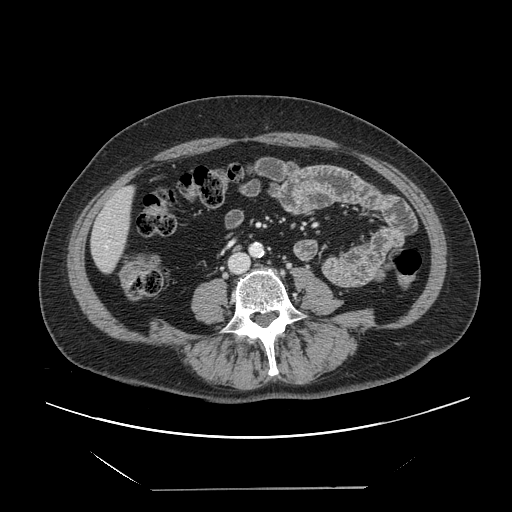

CT scan slice. 512x512 px.
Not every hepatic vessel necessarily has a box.
<segmentation>
  <hepatic_vessel>(106, 242, 108, 248)</hepatic_vessel>
</segmentation>